FLAIR magnetic resonance.
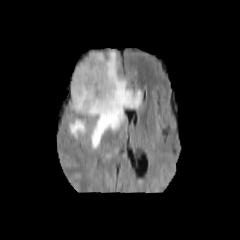
T1-weighted magnetic resonance.
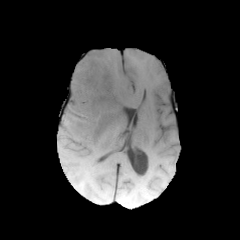
Post-contrast T1-weighted MR image.
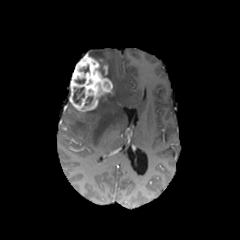
T2-weighted MR image.
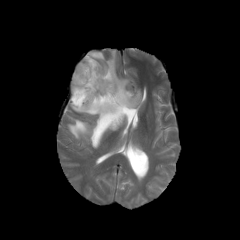
Head
{
  "edema": [
    "x1=69, y1=51, x2=142, y2=148",
    "x1=68, y1=118, x2=87, y2=137"
  ],
  "enhancing_tumor": [
    "x1=69, y1=54, x2=112, y2=111",
    "x1=102, y1=64, x2=108, y2=75"
  ],
  "non-enhancing_tumor_core": [
    "x1=88, y1=51, x2=111, y2=80",
    "x1=98, y1=81, x2=114, y2=99",
    "x1=72, y1=87, x2=84, y2=102"
  ]
}